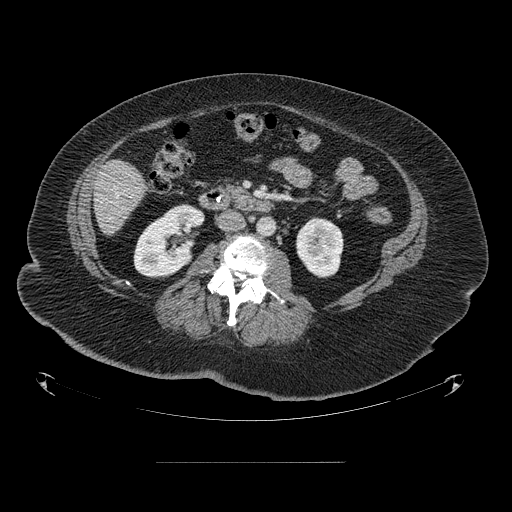 CT slice
The pancreas is at x1=228 y1=185 x2=246 y2=196.